CT image, 512x512 px 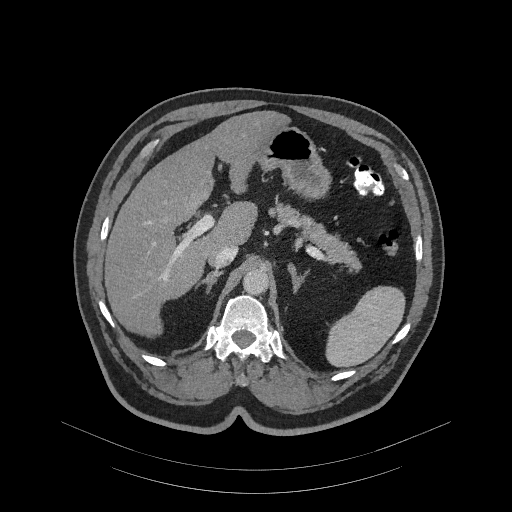

The pancreas lies within bbox=[269, 203, 359, 271].